CT image | Image size 512x512 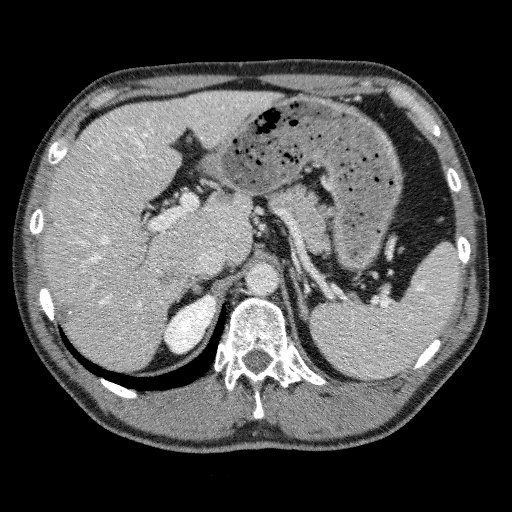

- liver: <bbox>41, 90, 282, 369</bbox>
- hepatic lesion: <bbox>158, 264, 186, 287</bbox>, <bbox>214, 192, 235, 206</bbox>, <bbox>45, 214, 55, 226</bbox>, <bbox>56, 299, 77, 323</bbox>
- kidney: <bbox>164, 295, 214, 352</bbox>